FLAIR MRI.
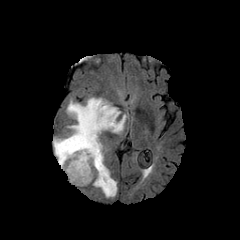
T1-weighted magnetic resonance.
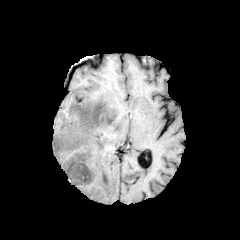
Post-contrast T1-weighted MRI.
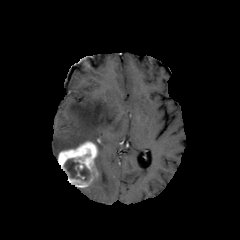
T2-weighted magnetic resonance.
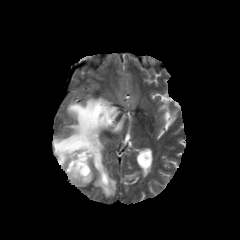
Segmented structures:
• non-enhancing tumor core: 65, 159, 78, 177; 80, 167, 89, 180
• edema: 53, 97, 126, 197
• enhancing tumor: 57, 141, 98, 187